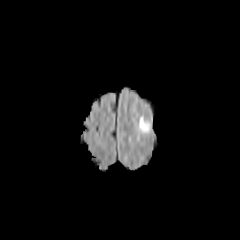
FLAIR MR image.
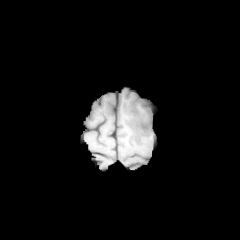
T1-weighted MR of the same slice.
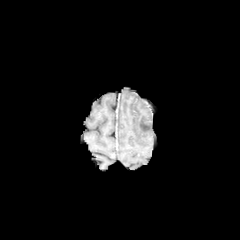
Post-contrast T1-weighted magnetic resonance.
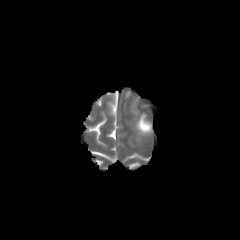
T2-weighted magnetic resonance of the same slice.
<segmentation>
  <edema>region(138, 114, 154, 132)</edema>
</segmentation>